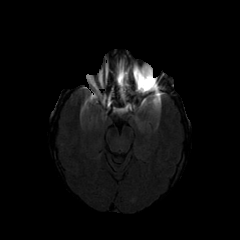
FLAIR MR.
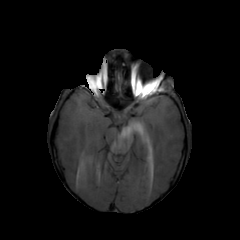
T1-weighted MR.
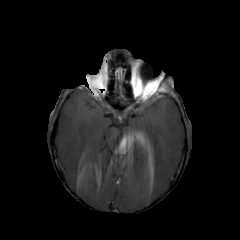
Post-contrast T1-weighted MRI.
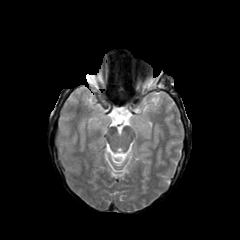
T2-weighted MR.
non-enhancing tumor core: left=134, top=99, right=147, bottom=113; left=92, top=76, right=103, bottom=84; left=136, top=80, right=157, bottom=97 | enhancing tumor: left=142, top=88, right=159, bottom=103 | edema: left=147, top=89, right=164, bottom=113